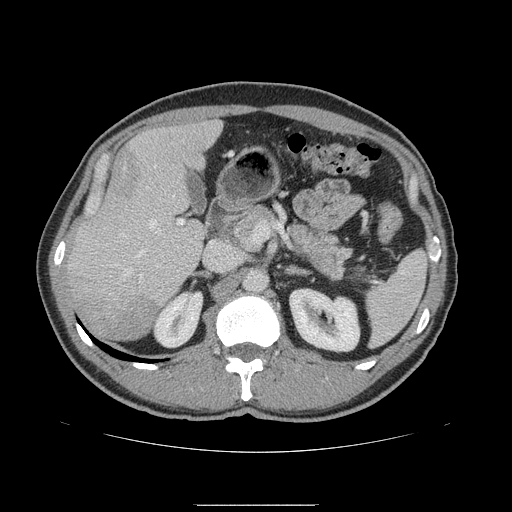

Computed tomography. Image size 512x512.

2 pancreas regions appear at [289, 224, 350, 278], [234, 206, 273, 250].